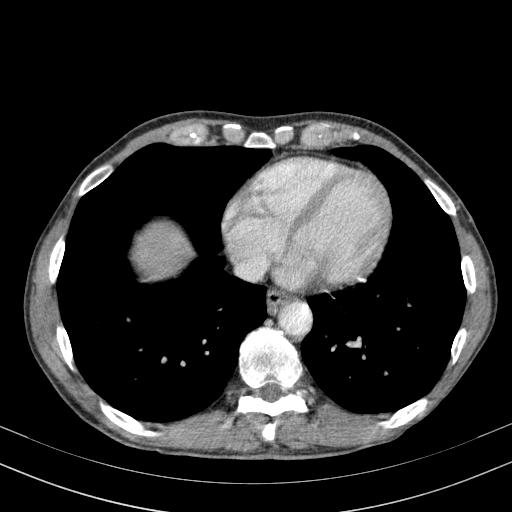

Abdomen | CT
Liver: bounding box (left=130, top=221, right=193, bottom=278).